FLAIR magnetic resonance.
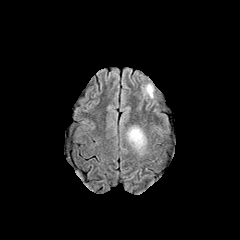
T1-weighted MR.
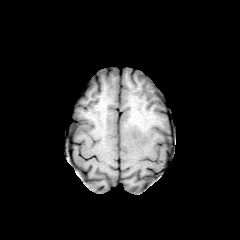
Post-contrast T1-weighted MRI.
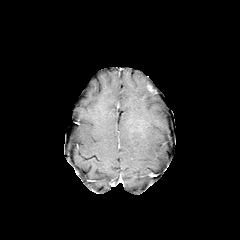
T2-weighted MR image.
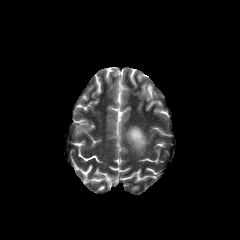
Edema at box=[126, 126, 146, 151].